Slice 89 of 155 | Brain | Image size 240x240
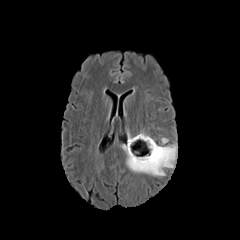
FLAIR MR image.
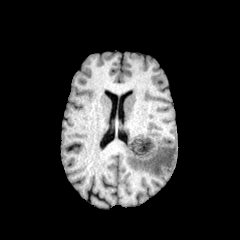
T1-weighted MRI.
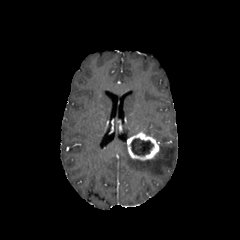
Post-contrast T1-weighted magnetic resonance of the same slice.
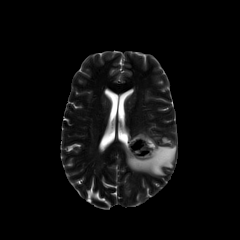
Same slice, T2-weighted magnetic resonance.
<segmentation>
  <enhancing_tumor>x1=127, y1=131, x2=159, y2=159</enhancing_tumor>
  <non-enhancing_tumor_core>x1=130, y1=138, x2=153, y2=156</non-enhancing_tumor_core>
  <edema>x1=123, y1=144, x2=177, y2=175</edema>
</segmentation>